FLAIR MRI.
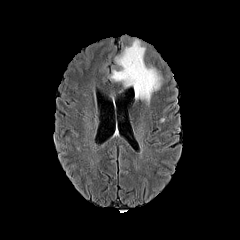
T1-weighted MR.
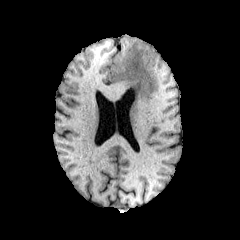
Post-contrast T1-weighted MRI.
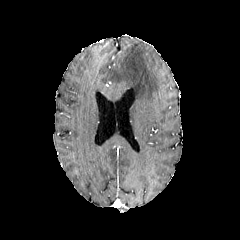
T2-weighted MR image.
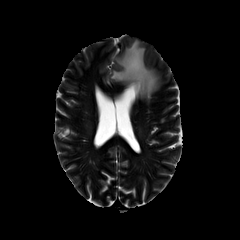
edema: box(109, 39, 160, 103)